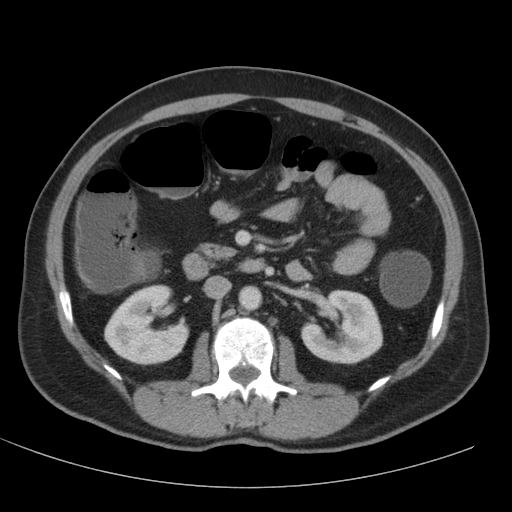
CT slice. Abdomen. 512x512 px. 2 kidney regions are located at bbox(301, 290, 382, 363); bbox(104, 285, 188, 364).